Image width 240 mm
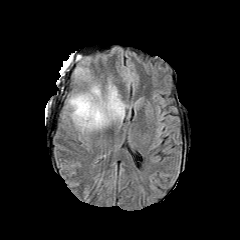
FLAIR magnetic resonance.
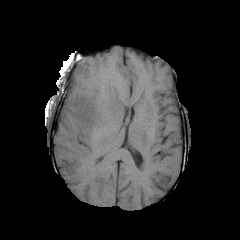
T1-weighted magnetic resonance of the same slice.
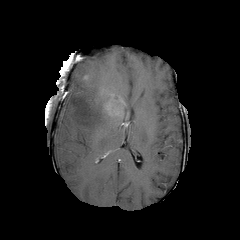
Post-contrast T1-weighted MR of the same slice.
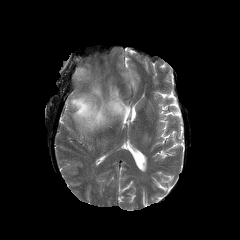
Same slice, T2-weighted MR.
Edema: <box>74,67,89,75</box>, <box>107,84,120,100</box>, <box>66,85,110,131</box>.
Enhancing tumor: <box>103,93,123,115</box>.